FLAIR MR image.
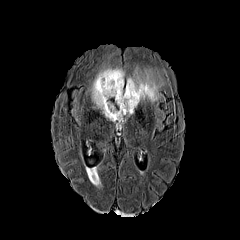
T1-weighted MR.
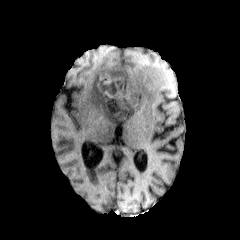
Post-contrast T1-weighted magnetic resonance.
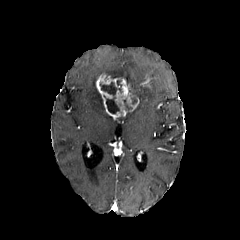
T2-weighted MR image.
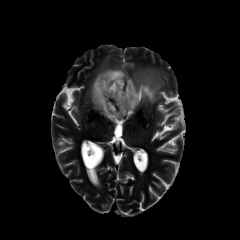
Brain
Non-enhancing tumor core — l=99, t=82, r=121, b=95; l=105, t=97, r=119, b=114.
Edema — l=87, t=56, r=124, b=121; l=126, t=65, r=168, b=107.
Enhancing tumor — l=140, t=73, r=152, b=86; l=96, t=73, r=139, b=119.